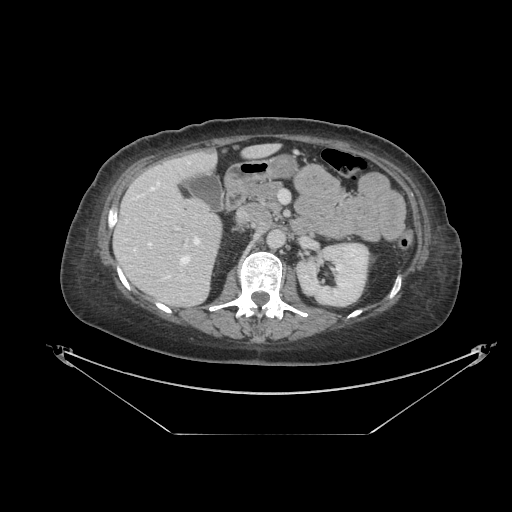

CT slice

The pancreas lies within <box>250,181,281,214</box>.